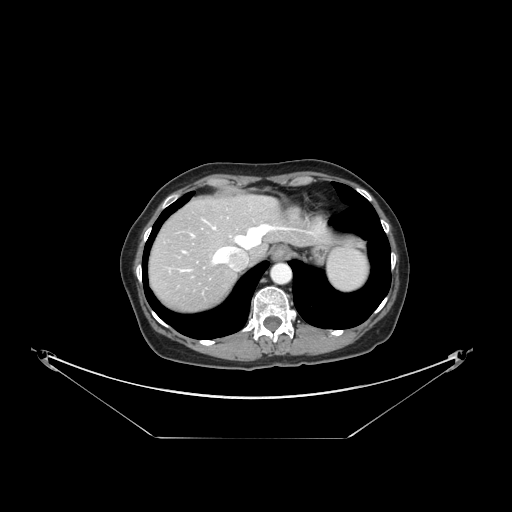
Computed tomography
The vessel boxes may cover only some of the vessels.
{
  "hepatic_vessel": [
    "235,225,271,248"
  ]
}